CT image. Image size 512x512.
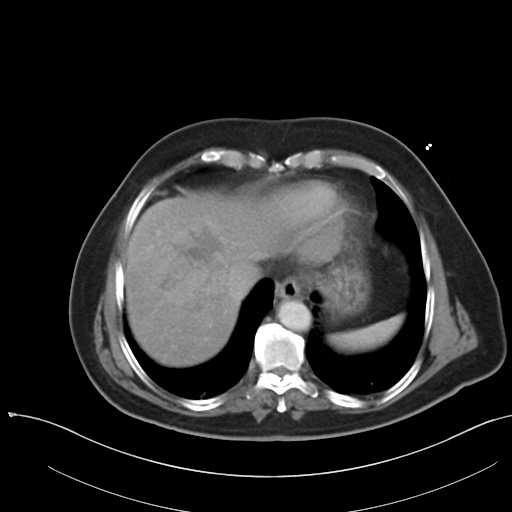 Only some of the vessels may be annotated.
liver_tumor:
  - x1=127, y1=222, x2=230, y2=320
hepatic_vessel:
  - x1=231, y1=269, x2=233, y2=273
  - x1=148, y1=245, x2=153, y2=249
  - x1=228, y1=275, x2=232, y2=284
  - x1=229, y1=277, x2=245, y2=295
  - x1=156, y1=230, x2=160, y2=235
  - x1=209, y1=323, x2=211, y2=325